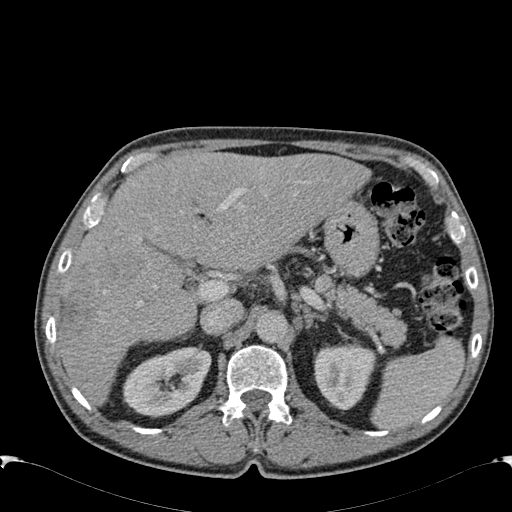

Computed tomography
{"kidney": ["x1=124, y1=347, x2=210, y2=415", "x1=315, y1=346, x2=374, y2=408"], "liver": ["x1=58, y1=151, x2=370, y2=404"], "hepatic_lesion": ["x1=61, y1=292, x2=93, y2=337"]}